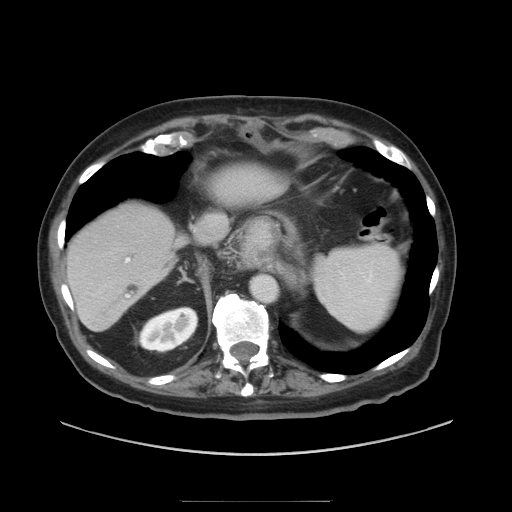

Computed tomography
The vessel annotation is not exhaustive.
{
  "hepatic_vessel": [
    "box=[126, 295, 129, 297]",
    "box=[126, 258, 130, 261]"
  ]
}